FLAIR MRI.
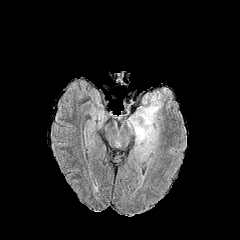
T1-weighted MR.
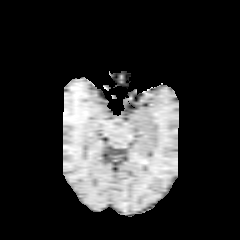
Post-contrast T1-weighted MRI.
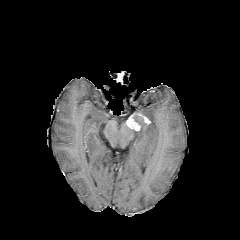
T2-weighted magnetic resonance.
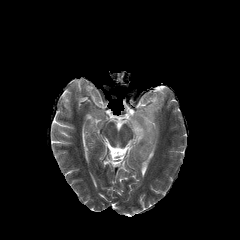
Image size 240x240. Brain.
• enhancing tumor: <box>126,111,151,132</box>
• edema: <box>132,91,163,161</box>